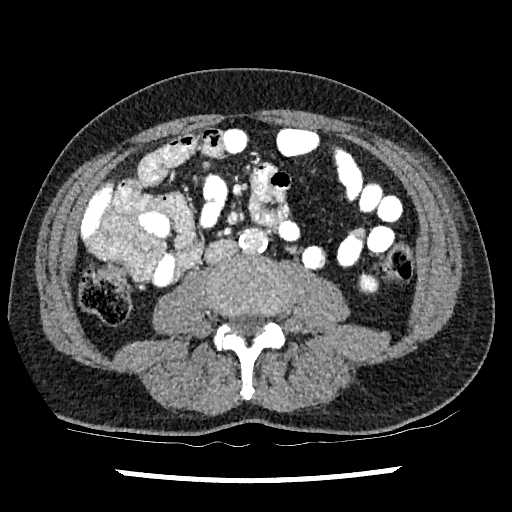 Image size 512x512. CT. Abdomen.
The kidney is bounded by [362,276,375,289].